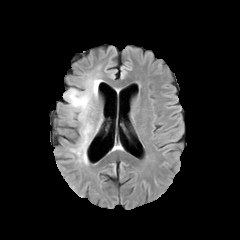
FLAIR MR image.
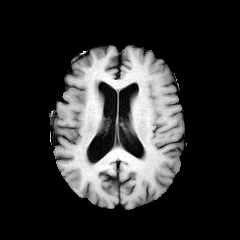
Same slice, T1-weighted MRI.
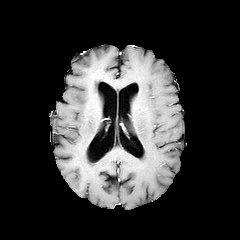
Same slice, post-contrast T1-weighted magnetic resonance.
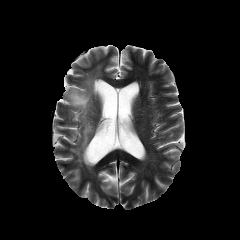
T2-weighted MR of the same slice.
Brain
Edema at box=[65, 72, 103, 166].